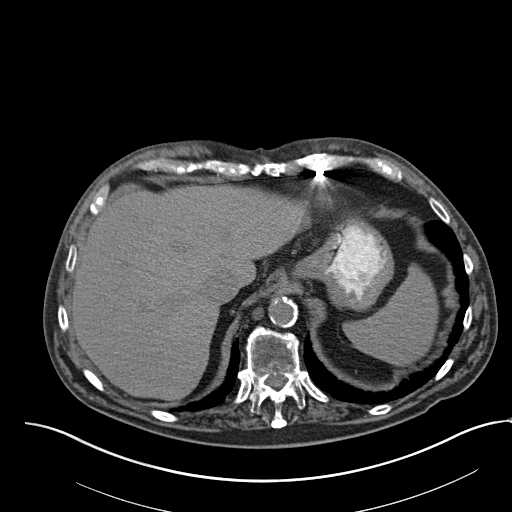
Abdomen; CT scan slice
Segmented structures:
* spleen: [346, 268, 437, 364]